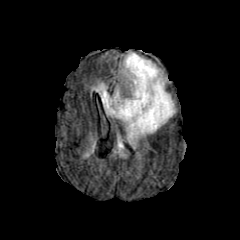
FLAIR magnetic resonance.
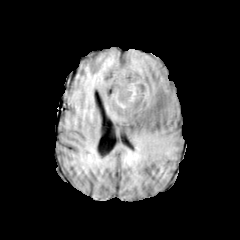
T1-weighted MRI of the same slice.
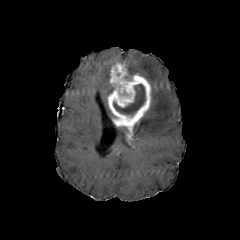
Post-contrast T1-weighted MR of the same slice.
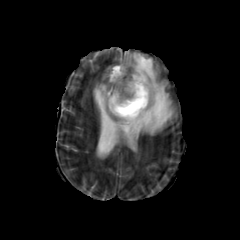
Same slice, T2-weighted magnetic resonance.
Head.
enhancing_tumor:
  - (left=107, top=62, right=150, bottom=127)
non-enhancing_tumor_core:
  - (left=113, top=84, right=145, bottom=116)
edema:
  - (left=123, top=52, right=175, bottom=138)
  - (left=94, top=83, right=115, bottom=117)
  - (left=117, top=136, right=123, bottom=148)